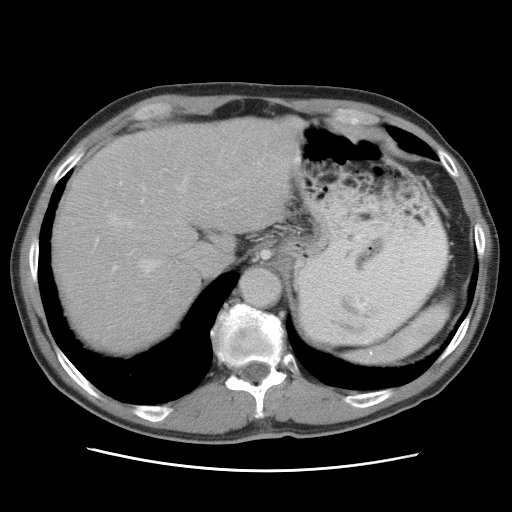 CT; Liver
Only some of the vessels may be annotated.
partial: true
hepatic_vessel:
  # 15 of 19 shown
  - l=119, t=182, r=121, b=185
  - l=141, t=185, r=144, b=191
  - l=108, t=214, r=119, b=225
  - l=140, t=261, r=156, b=276
  - l=140, t=199, r=143, b=202
  - l=216, t=203, r=219, b=206
  - l=128, t=221, r=130, b=225
  - l=112, t=263, r=117, b=272
  - l=257, t=163, r=260, b=165
  - l=216, t=245, r=233, b=267
  - l=161, t=169, r=165, b=171
  - l=129, t=250, r=134, b=254
  - l=176, t=177, r=187, b=192
  - l=229, t=182, r=231, b=185
  - l=94, t=238, r=98, b=247